CT slice
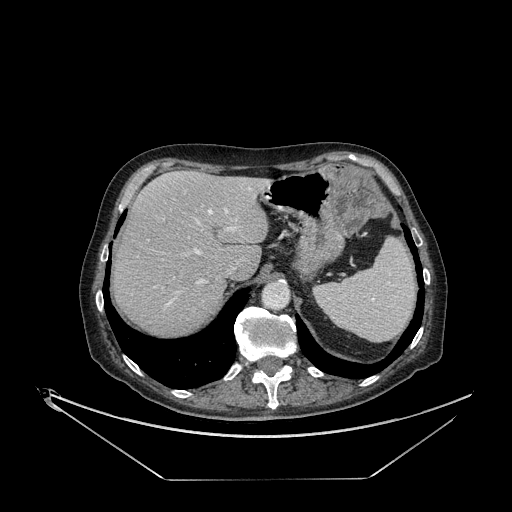 The liver is bounded by (x1=114, y1=170, x2=270, y2=336).